FLAIR MRI.
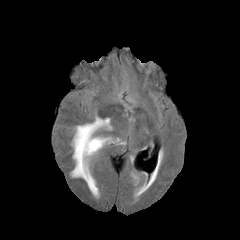
T1-weighted magnetic resonance.
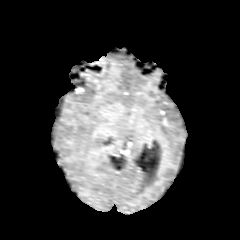
Post-contrast T1-weighted magnetic resonance.
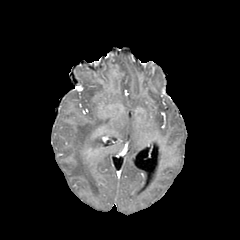
T2-weighted MR.
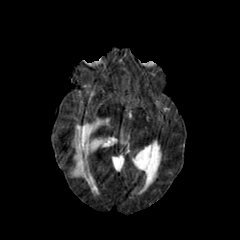
Edema: box=[72, 117, 111, 195].
Enhancing tumor: box=[81, 143, 99, 163].